FLAIR MRI.
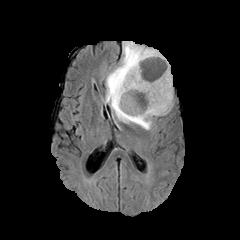
T1-weighted magnetic resonance.
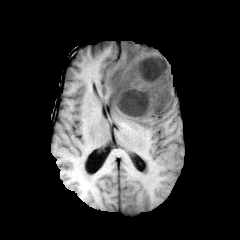
Post-contrast T1-weighted MRI.
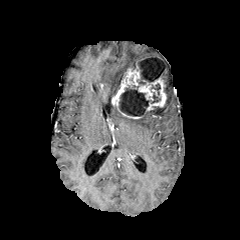
T2-weighted MR.
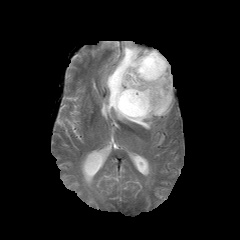
240x240.
enhancing_tumor:
  - (111,57,167,120)
edema:
  - (101,41,173,129)
non-enhancing_tumor_core:
  - (138,58,164,80)
  - (119,86,149,116)